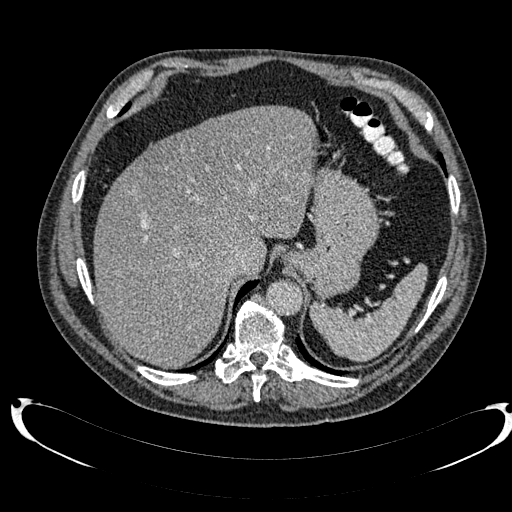 512x512 px; CT slice
Annotated regions:
• liver: (x1=94, y1=106, x2=317, y2=367), (x1=153, y1=131, x2=183, y2=146)
• hepatic lesion: (x1=137, y1=112, x2=267, y2=218)